FLAIR MRI.
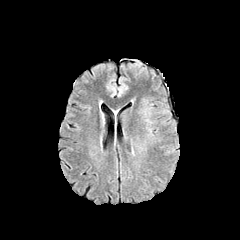
T1-weighted MRI.
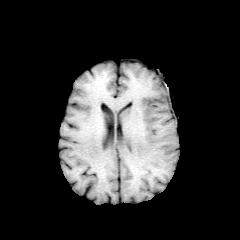
Post-contrast T1-weighted MRI.
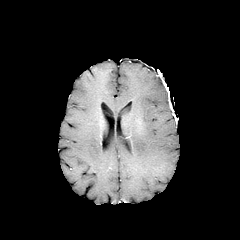
T2-weighted MRI.
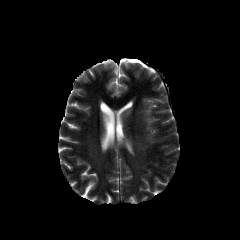
240x240.
<segmentation>
  <edema>(145, 107, 151, 127)</edema>
</segmentation>